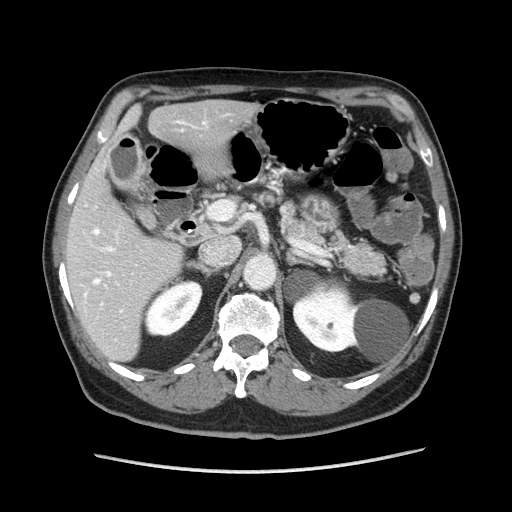

CT, Image size 512x512
Pancreas at l=285, t=202, r=386, b=277; l=258, t=192, r=283, b=202.